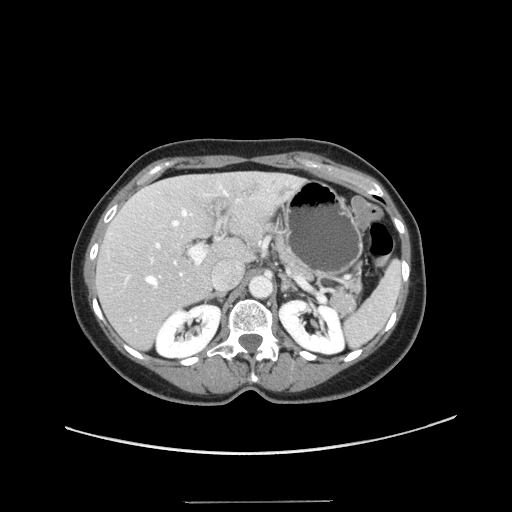 CT scan slice, Abdomen

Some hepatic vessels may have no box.
{"hepatic_vessel": ["<bbox>173, 221, 178, 225</bbox>", "<bbox>174, 261, 175, 263</bbox>", "<bbox>183, 210, 191, 215</bbox>", "<bbox>210, 262, 240, 288</bbox>", "<bbox>190, 244, 205, 262</bbox>", "<bbox>147, 276, 156, 286</bbox>", "<bbox>156, 243, 159, 246</bbox>"]}